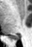
32x47 | MR image | Hippocampus
Posterior hippocampus: [12, 37, 18, 40].